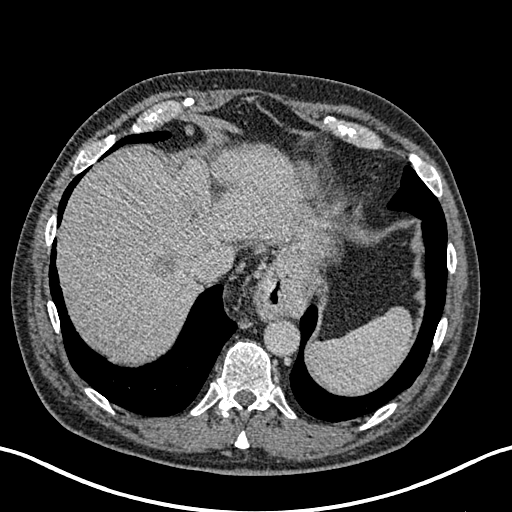 512x512; Liver; CT

liver_lesion:
  - <box>150,249,181,276</box>
  - <box>178,196,212,218</box>
liver:
  - <box>58,145,336,360</box>